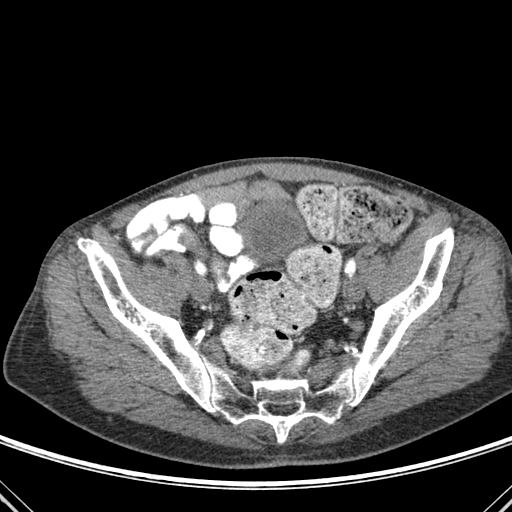 CT image
The bone is at {"x1": 77, "y1": 228, "x2": 453, "y2": 442}.